FLAIR MR.
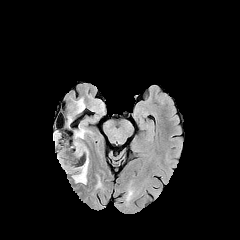
T1-weighted MR.
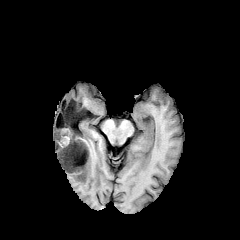
Post-contrast T1-weighted MR image.
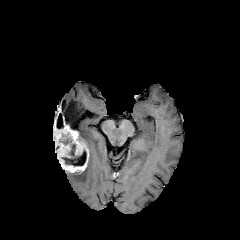
T2-weighted MRI.
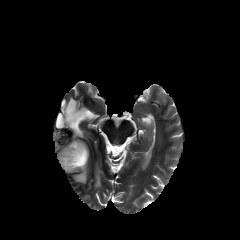
Brain.
3 edema regions appear at bbox(66, 98, 85, 125); bbox(72, 122, 87, 140); bbox(69, 157, 90, 184). 2 enhancing tumor regions are located at bbox(57, 123, 88, 172); bbox(53, 128, 60, 145). 3 non-enhancing tumor core regions are located at bbox(56, 128, 72, 145); bbox(66, 103, 79, 121); bbox(64, 144, 87, 166).